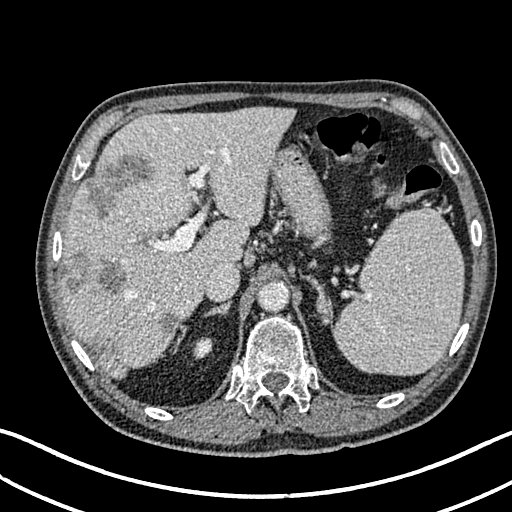 CT; Liver

Liver: (64, 107, 295, 377).
Liver lesion: (158, 313, 178, 333), (90, 339, 100, 354), (86, 154, 152, 216), (97, 260, 127, 294), (66, 252, 89, 294).
Kidney: (195, 339, 210, 356).